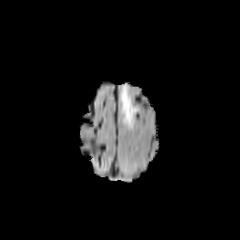
FLAIR MR.
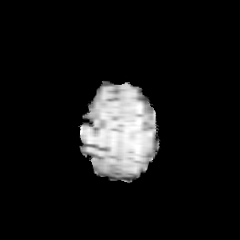
T1-weighted MR image.
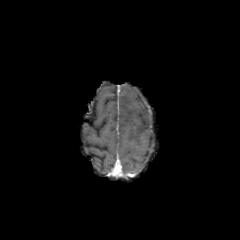
Same slice, post-contrast T1-weighted MRI.
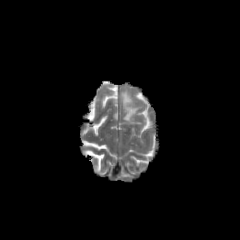
T2-weighted MR image.
Brain.
<segmentation>
  <edema>121,87,137,124</edema>
</segmentation>